FLAIR magnetic resonance.
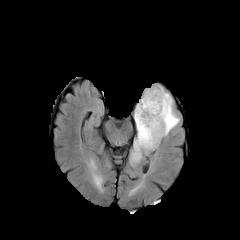
T1-weighted MRI.
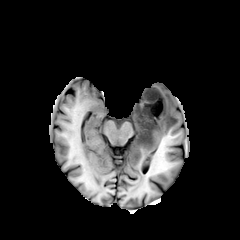
Post-contrast T1-weighted MR image.
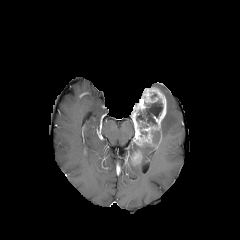
T2-weighted MR image.
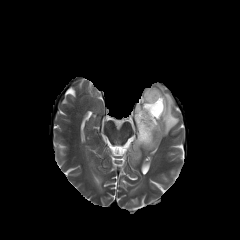
Brain | 240x240
{"non-enhancing_tumor_core": ["l=136, t=99, r=162, b=125"], "edema": ["l=133, t=85, r=179, b=150"], "enhancing_tumor": ["l=134, t=87, r=166, b=146"]}